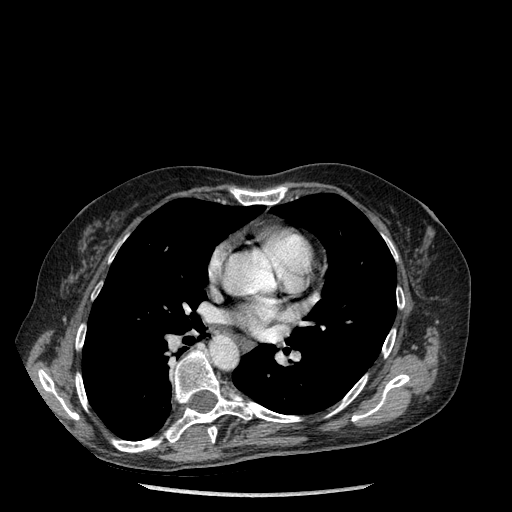

Thorax | CT

- bone: rect(75, 324, 85, 349); rect(383, 235, 398, 260); rect(164, 349, 300, 442); rect(207, 426, 216, 442); rect(328, 374, 367, 416); rect(382, 329, 395, 358); rect(38, 369, 79, 420); rect(230, 186, 286, 205); rect(112, 437, 162, 452); rect(108, 237, 125, 262); rect(396, 287, 404, 308); rect(352, 374, 409, 421); rect(75, 373, 87, 410)
- lung: rect(82, 198, 262, 440); rect(232, 193, 396, 414)